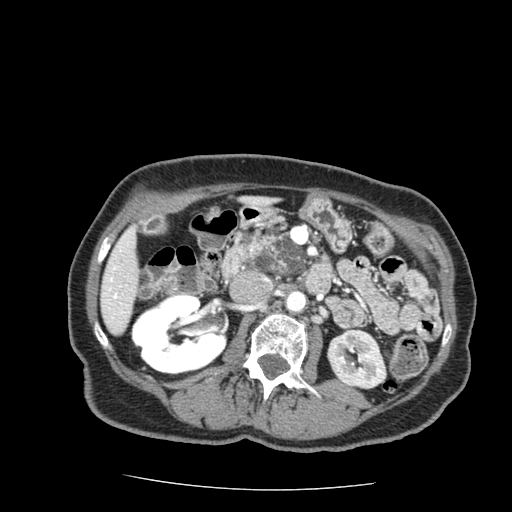
Computed tomography, Image size 512x512
The pancreatic tumor is bounded by (x1=256, y1=241, x2=304, y2=275). 2 pancreas regions are bounded by (x1=266, y1=247, x2=308, y2=280), (x1=243, y1=221, x2=295, y2=273).